CT slice | Slice index 530
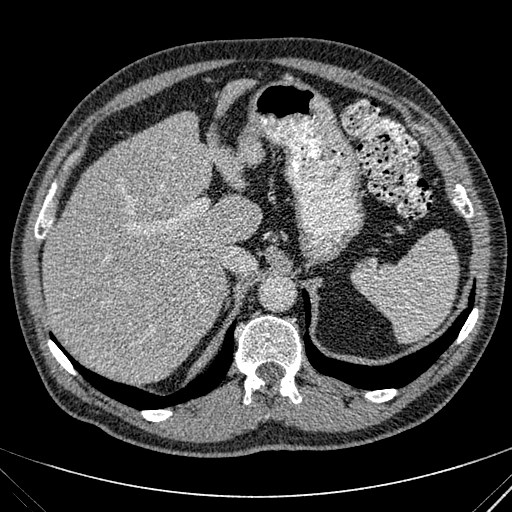

Liver: 217:80:255:112, 44:113:260:380.